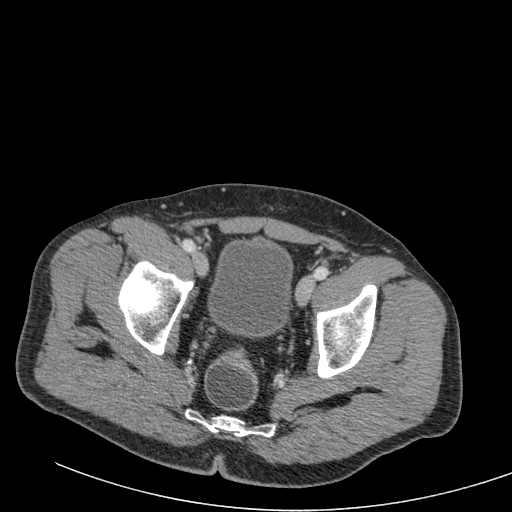
CT scan slice

urinary bladder: {"x1": 207, "y1": 240, "x2": 292, "y2": 338}